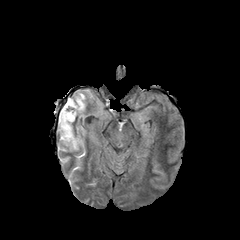
FLAIR MR image.
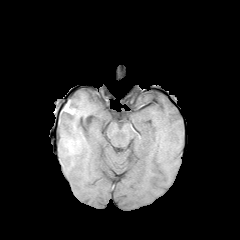
T1-weighted MR.
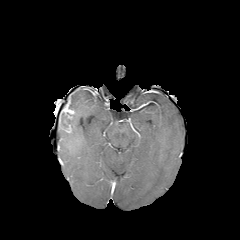
Post-contrast T1-weighted MR.
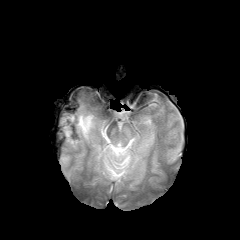
T2-weighted MR image.
Head. 240x240 px.
Segmented structures:
• edema: bbox(58, 92, 94, 150)
• non-enhancing tumor core: bbox(80, 118, 87, 131)